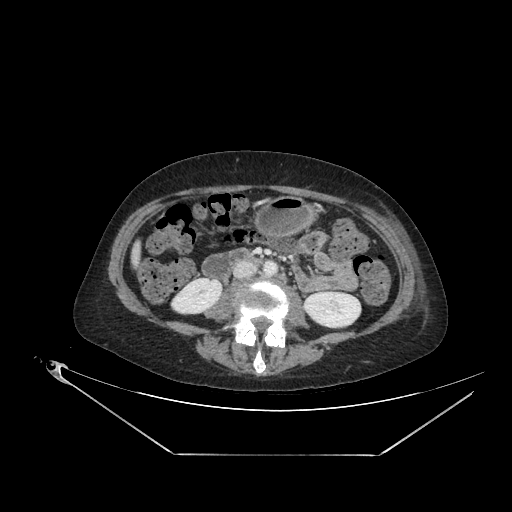 CT slice
kidney: [304, 292, 360, 327], [172, 278, 221, 313] | liver: [127, 241, 146, 271]